240x240. Slice 93 of 155.
FLAIR MRI.
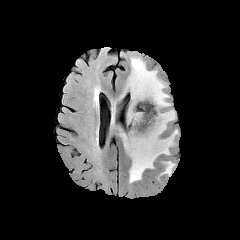
T1-weighted MR.
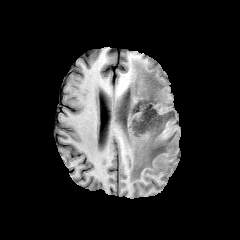
Post-contrast T1-weighted MR.
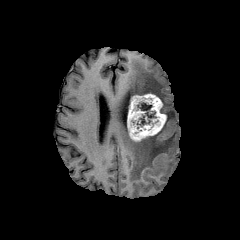
T2-weighted MRI.
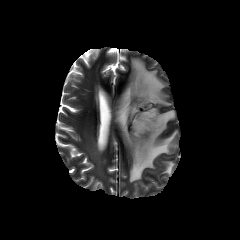
Annotated regions:
* non-enhancing tumor core: x1=149 y1=144 x2=166 y2=159, x1=132 y1=101 x2=156 y2=131, x1=132 y1=89 x2=159 y2=97
* enhancing tumor: x1=127 y1=93 x2=167 y2=141
* edema: x1=122 y1=58 x2=177 y2=182